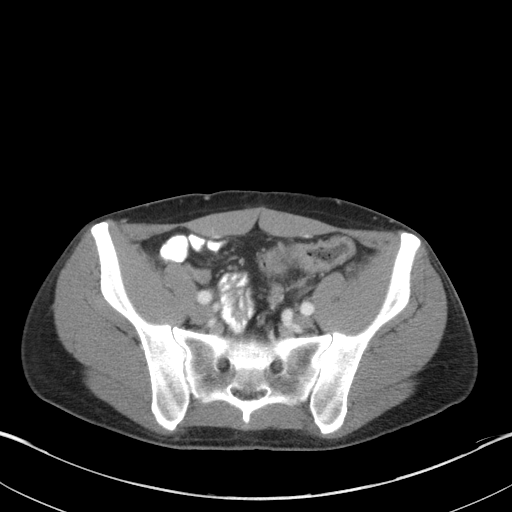 CT image.
<segmentation>
  <colon_tumor>rect(285, 236, 355, 272); rect(264, 250, 286, 274)</colon_tumor>
</segmentation>